240x240; Head
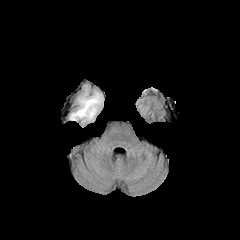
FLAIR MR.
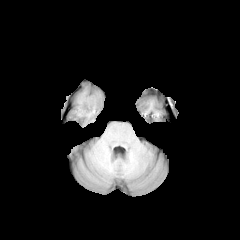
T1-weighted magnetic resonance.
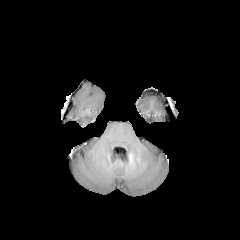
Post-contrast T1-weighted MRI.
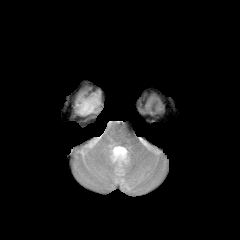
T2-weighted MR image.
Edema = x1=74, y1=92, x2=101, y2=121.